CT scan slice
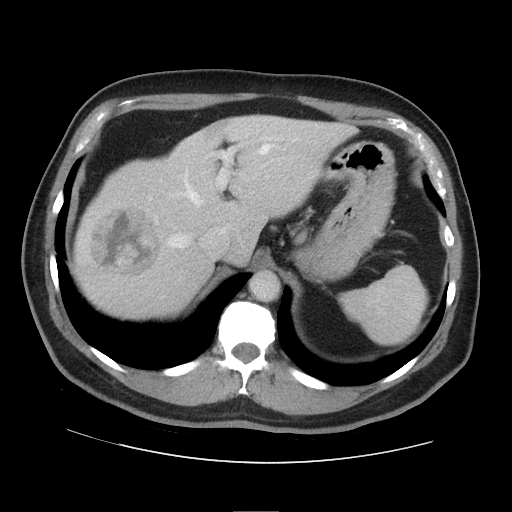
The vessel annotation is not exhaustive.
The liver tumor is at (86,204,164,278). 5 hepatic vessel regions appear at (184,183,202,205), (149,195,151,199), (222,148,233,163), (173,233,190,248), (206,153,213,157).